MRI; 35x52 px; Slice 26/38 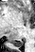 The posterior hippocampus is at 7,40,23,46.